MR image | Field of view 35 mm wide, 1.00 mm slice spacing | 35x48

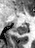 <segmentation>
  <posterior_hippocampus>[15,24,28,34]</posterior_hippocampus>
</segmentation>